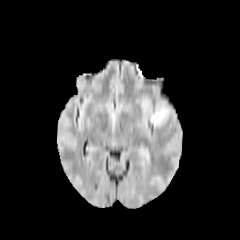
FLAIR magnetic resonance.
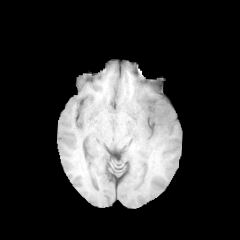
T1-weighted magnetic resonance.
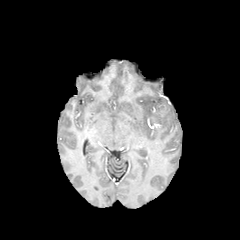
Same slice, post-contrast T1-weighted MR image.
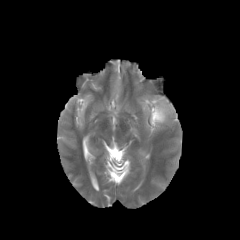
Same slice, T2-weighted MR.
Head, Image size 240x240
Edema: bounding box [152, 99, 172, 128].